240x240 | Head
FLAIR MR image.
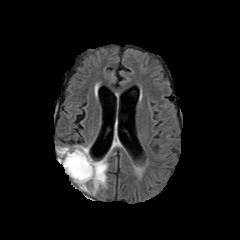
T1-weighted MR image.
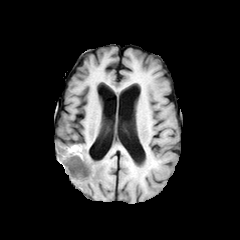
Post-contrast T1-weighted MR image.
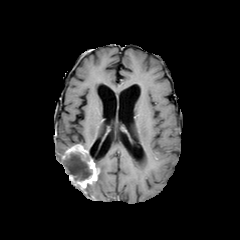
T2-weighted magnetic resonance.
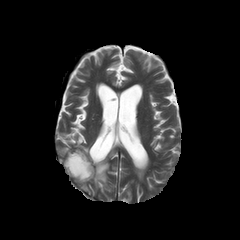
<segmentation>
  <edema>bbox(80, 156, 108, 190); bbox(136, 168, 143, 175); bbox(57, 146, 69, 164)</edema>
  <enhancing_tumor>bbox(77, 159, 99, 187); bbox(66, 145, 87, 155)</enhancing_tumor>
  <non-enhancing_tumor_core>bbox(63, 151, 97, 183)</non-enhancing_tumor_core>
</segmentation>